FLAIR MR.
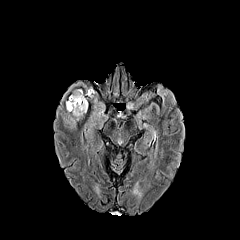
T1-weighted MRI.
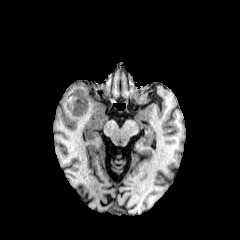
Post-contrast T1-weighted MRI.
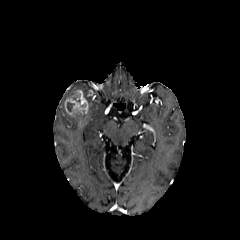
T2-weighted magnetic resonance.
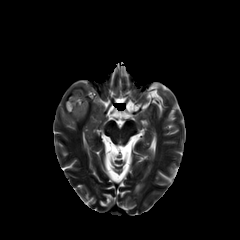
240x240 px; Brain
{
  "enhancing_tumor": [
    {"x1": 64, "y1": 89, "x2": 88, "y2": 117}
  ],
  "edema": [
    {"x1": 64, "y1": 115, "x2": 82, "y2": 129}
  ]
}